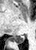
Medial temporal lobe, Magnetic resonance, 36x50
posterior hippocampus: rect(10, 36, 24, 43)